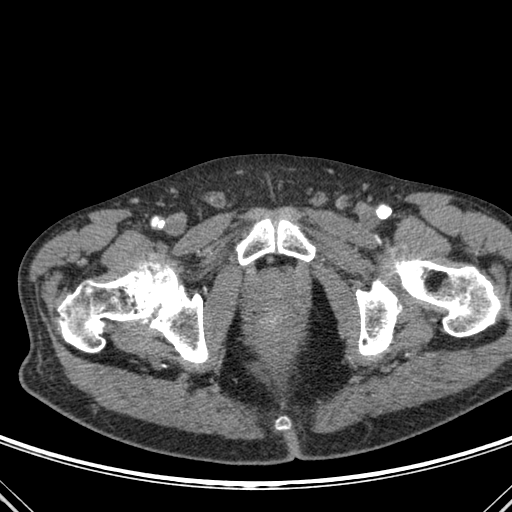

CT scan slice
{
  "bone": [
    "rect(236, 218, 315, 265)",
    "rect(276, 417, 289, 429)",
    "rect(356, 258, 501, 355)",
    "rect(58, 262, 207, 363)"
  ]
}